Slice index 181, Abdomen, Field of view 350 mm wide, 2.00 mm slice spacing, CT image
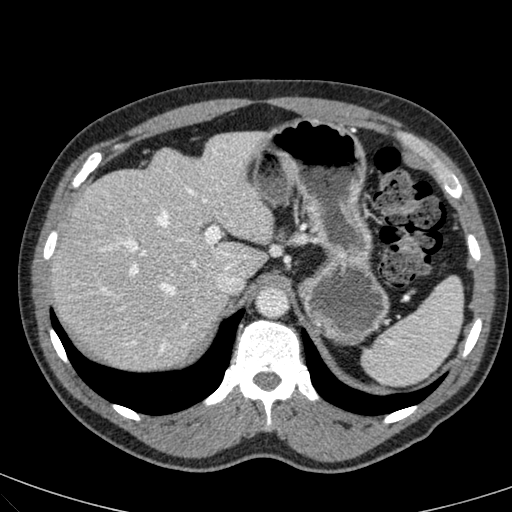

Segmented structures:
- liver: bbox(51, 132, 270, 370)